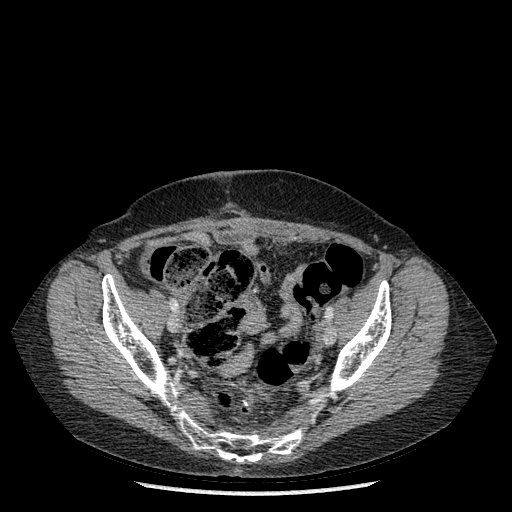 CT scan slice
Bone at 102, 274, 302, 463; 329, 280, 391, 398.